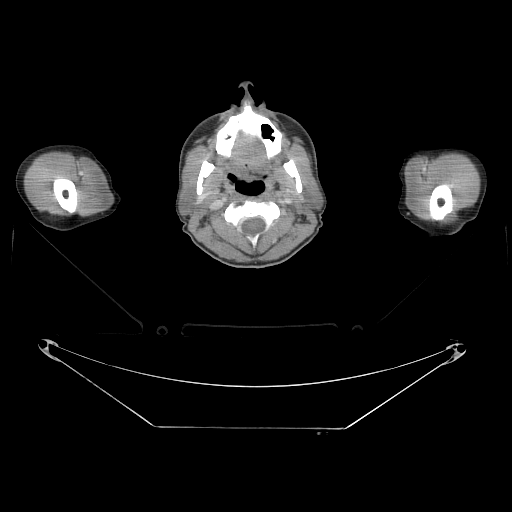
CT slice.
{"bone": ["54 177 77 212", "283 159 301 192", "429 184 452 219", "216 107 282 160", "224 200 280 244", "197 159 214 194"]}